Medial temporal lobe, MRI slice
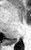 The posterior hippocampus is at x1=6, y1=39, x2=17, y2=43.